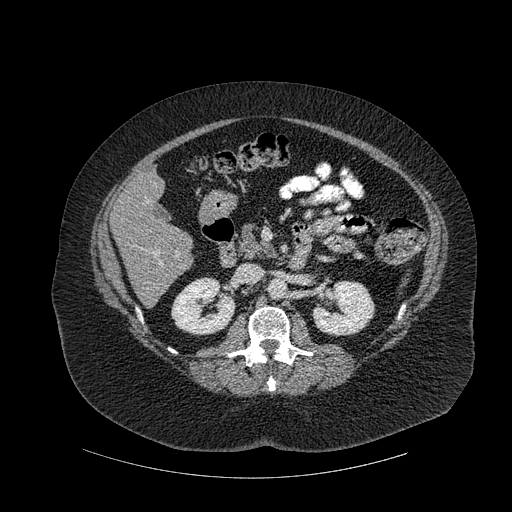 Computed tomography

{
  "bone": [
    "<bbox>228, 307, 312, 366</bbox>",
    "<bbox>267, 377, 275, 390</bbox>"
  ],
  "kidney": [
    "<bbox>172, 278, 234, 333</bbox>",
    "<bbox>313, 281, 373, 334</bbox>"
  ],
  "liver": [
    "<bbox>110, 172, 193, 302</bbox>"
  ]
}